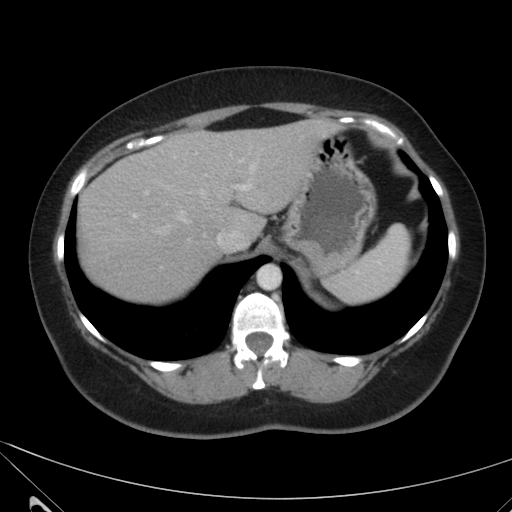
Abdomen | CT scan slice

<segmentation>
  <liver>bbox=[79, 119, 339, 300]</liver>
</segmentation>